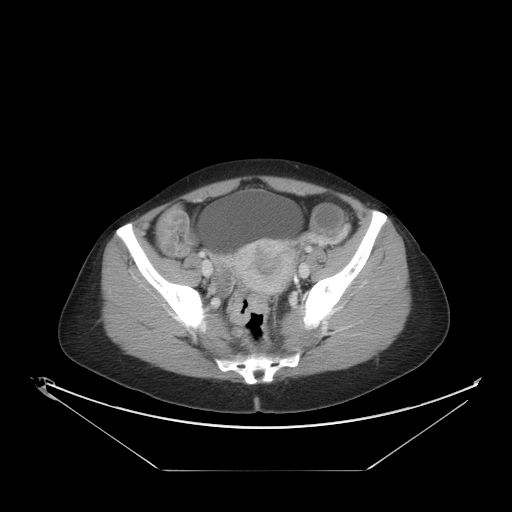 CT
Colon tumor: x1=226, y1=293, x2=268, y2=325.